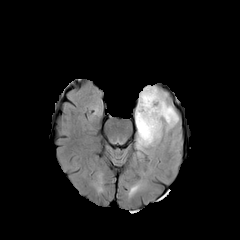
FLAIR MRI.
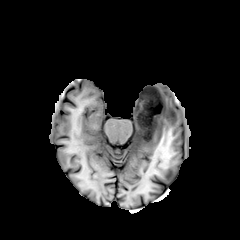
T1-weighted MRI of the same slice.
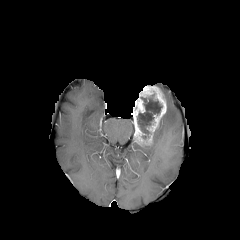
Post-contrast T1-weighted MRI.
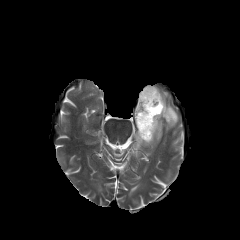
Same slice, T2-weighted MR image.
Non-enhancing tumor core: bounding box <box>137,97,162,134</box>.
Edema: bounding box <box>135,142,149,149</box>, <box>151,119,162,145</box>, <box>162,92,178,130</box>.
Enhancing tumor: bounding box <box>135,86,166,144</box>.